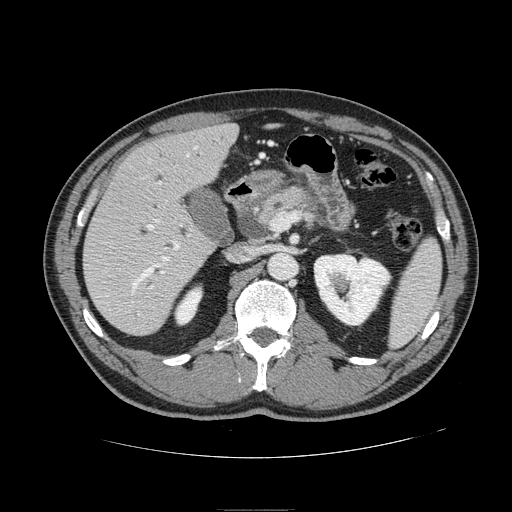
CT scan slice. Findings:
• pancreas: <box>258,187,306,225</box>